FLAIR MR image.
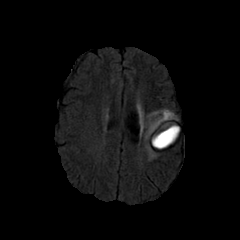
T1-weighted MR image.
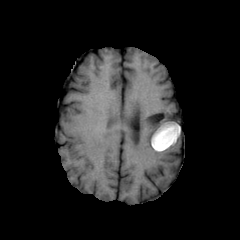
Post-contrast T1-weighted MRI.
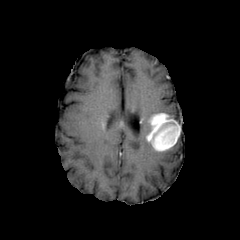
T2-weighted MR.
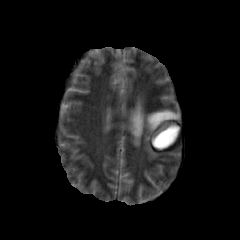
240x240 px. Head.
edema:
  - left=135, top=95, right=175, bottom=160
non-enhancing_tumor_core:
  - left=158, top=111, right=177, bottom=118
enhancing_tumor:
  - left=146, top=113, right=179, bottom=149